CT image; Liver 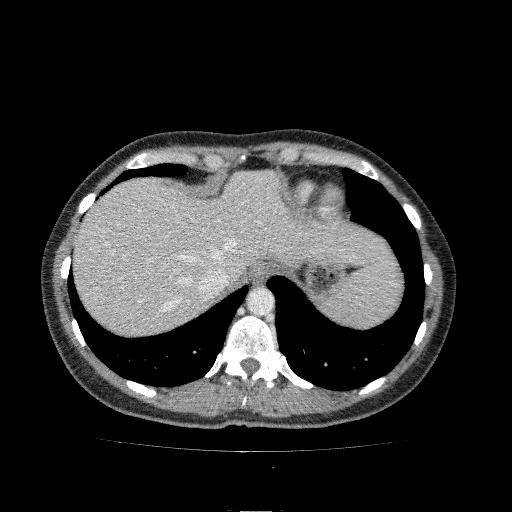
Liver: bounding box (x1=75, y1=171, x2=391, y2=334).